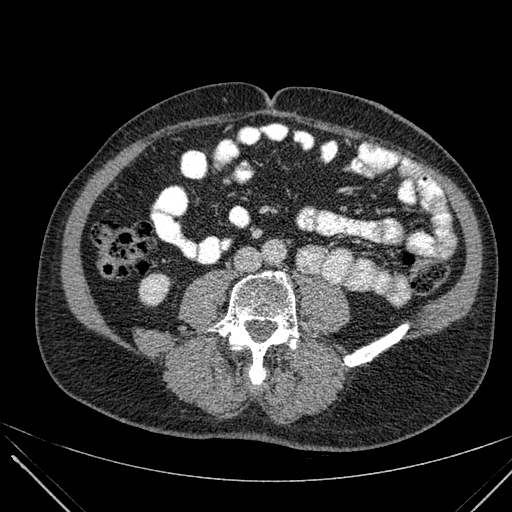

CT, Abdomen
Kidney = 140,275,168,304.